Slice 360 of 781; Image size 512x512; CT scan slice

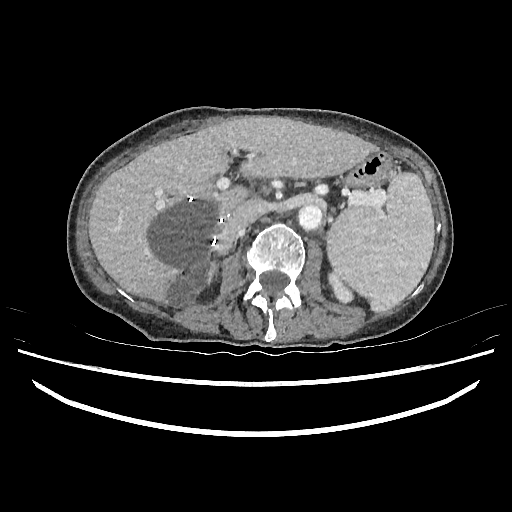 <segmentation>
  <liver>(205,263,215,285), (89,117,372,306)</liver>
  <hepatic_lesion>(149,200,218,306)</hepatic_lesion>
  <kidney>(329,275,351,295)</kidney>
</segmentation>